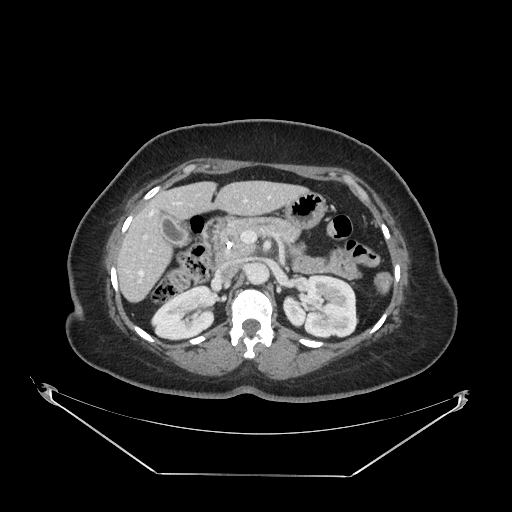

Computed tomography
Annotated regions:
• pancreas: 224 218 300 248
• pancreatic tumor: 227 232 235 242